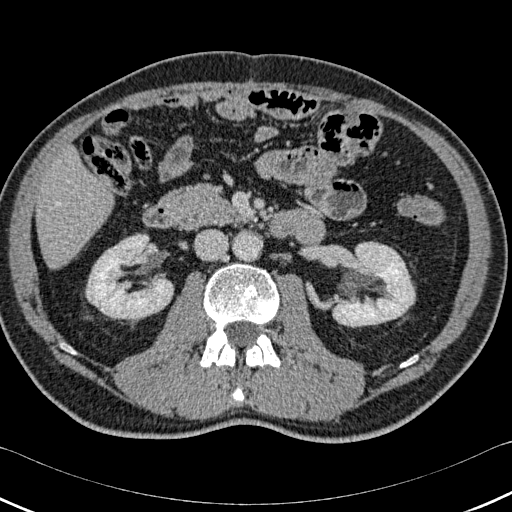 Liver, Computed tomography

{
  "bone": [
    "box(400, 355, 417, 367)",
    "box(200, 264, 279, 367)",
    "box(232, 387, 243, 401)",
    "box(61, 344, 75, 353)",
    "box(246, 334, 280, 367)"
  ],
  "kidney": [
    "box(86, 235, 172, 318)",
    "box(333, 242, 414, 325)"
  ],
  "liver": [
    "box(35, 149, 114, 267)"
  ]
}